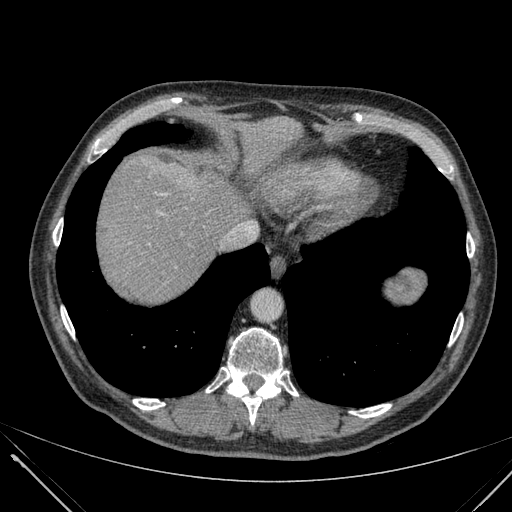 CT image
Liver: bounding box bbox(228, 116, 302, 174); bbox(97, 154, 265, 302).